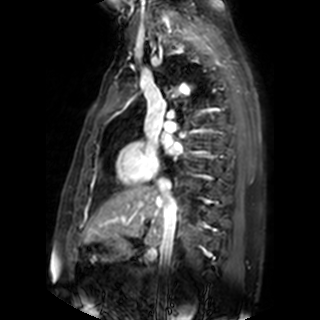
MR, Heart
left_atrium:
  - box(161, 133, 182, 154)